CT scan slice

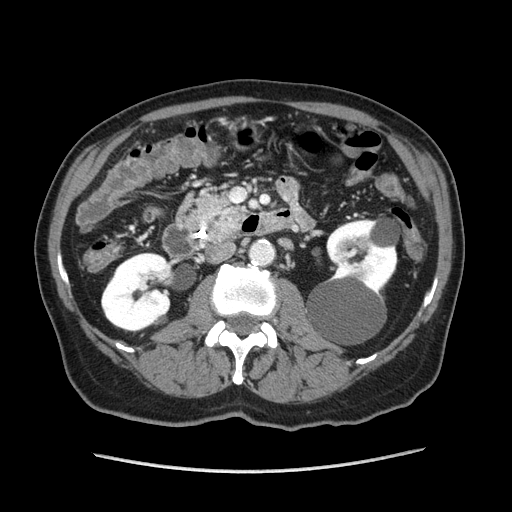

<segmentation>
  <pancreatic_tumor>220:216:238:232</pancreatic_tumor>
  <pancreas>186:195:247:240</pancreas>
</segmentation>